FLAIR MR.
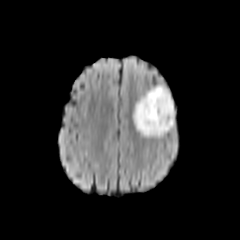
T1-weighted magnetic resonance.
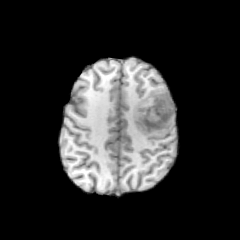
Post-contrast T1-weighted MR.
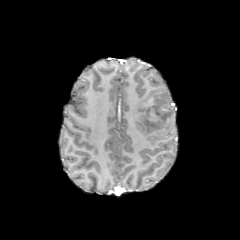
T2-weighted MRI.
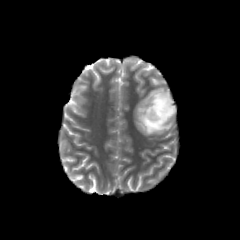
The edema is located at [132,83,175,138]. The non-enhancing tumor core lies within [139,90,173,131].